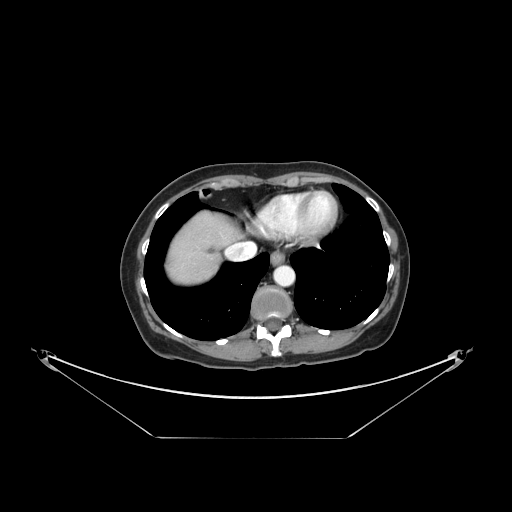

CT scan slice | 512x512 px

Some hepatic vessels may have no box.
{"liver_tumor": ["bbox(207, 247, 216, 256)"]}